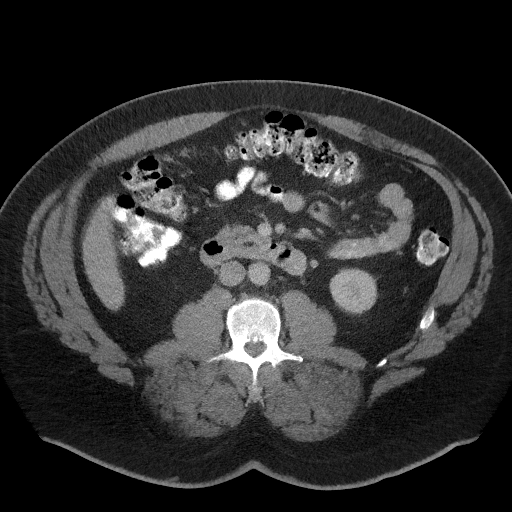
Computed tomography, 512x512 px
Segmented structures:
• pancreas: (x1=228, y1=230, x2=240, y2=242)